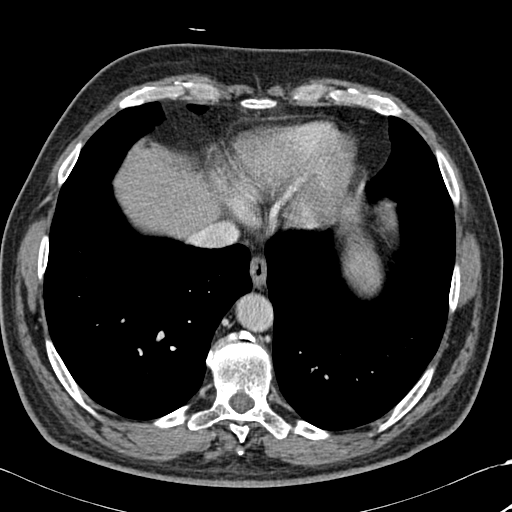 CT image.
Liver = 116:151:218:237.
Lung = 43:101:252:420, 187:104:208:115, 264:116:455:430.
Bone = 188:331:291:441, 294:421:327:439, 350:89:399:114, 155:407:186:427, 58:144:80:183, 381:370:432:429, 437:152:458:202, 244:99:268:107, 120:82:181:107, 46:341:90:410, 449:268:459:309, 38:237:48:276.